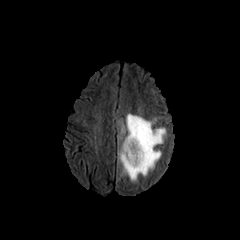
FLAIR MRI.
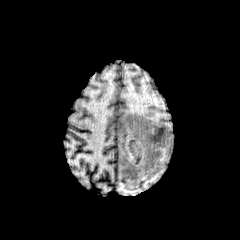
Same slice, T1-weighted magnetic resonance.
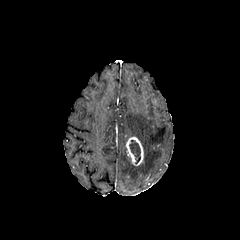
Post-contrast T1-weighted MR image of the same slice.
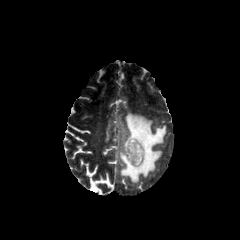
T2-weighted MR image.
Image size 240x240
• edema: left=118, top=113, right=167, bottom=184
• enhancing tumor: left=125, top=137, right=143, bottom=165
• non-enhancing tumor core: left=129, top=142, right=141, bottom=162